FLAIR MR.
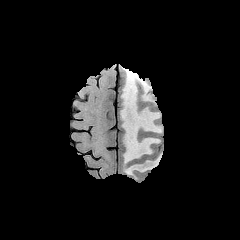
T1-weighted magnetic resonance.
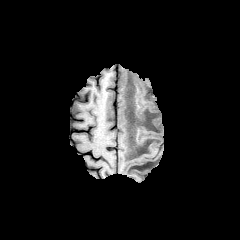
Post-contrast T1-weighted MR image.
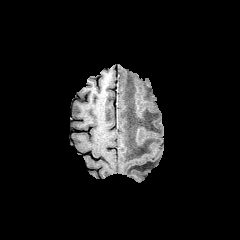
T2-weighted MR.
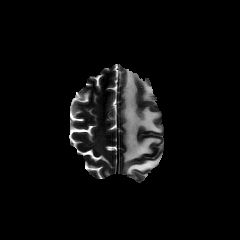
Brain
The edema appears at [121,69,160,175]. The non-enhancing tumor core appears at [128,107,135,121].